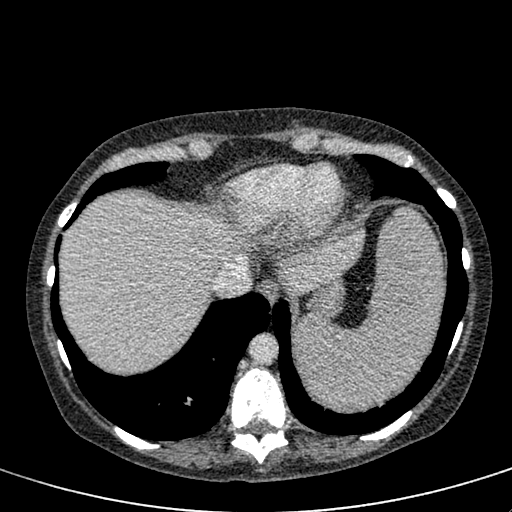

Abdomen; CT slice

The focal liver lesion lies within x1=184, y1=228, x2=215, y2=248. 2 liver regions are located at x1=60, y1=194, x2=249, y2=373; x1=277, y1=227, x2=366, y2=297.